Head, 240x240 px
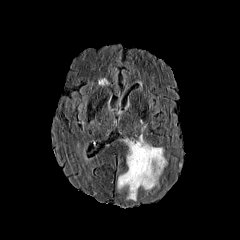
FLAIR MRI.
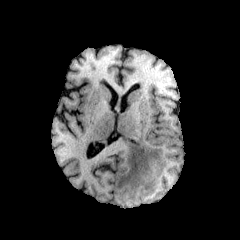
T1-weighted MR.
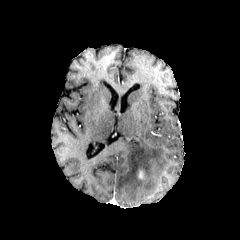
Post-contrast T1-weighted MR image of the same slice.
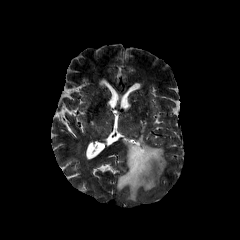
T2-weighted magnetic resonance of the same slice.
Edema — [117,124,167,202].